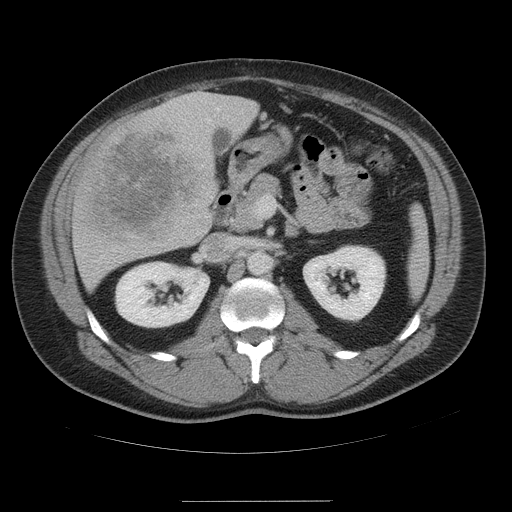

CT slice. Abdomen.

<segmentation>
  <spleen>[409,205,429,296]</spleen>
</segmentation>